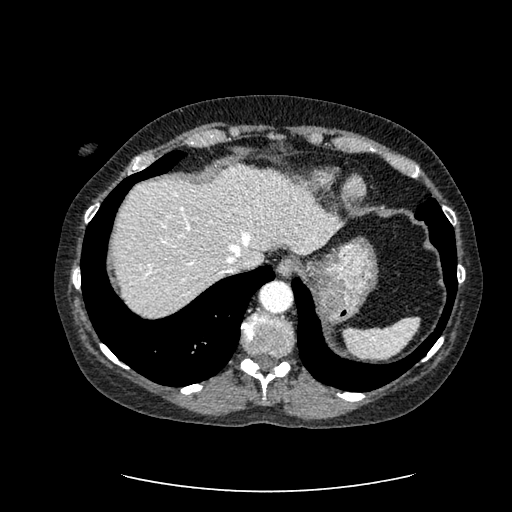

CT scan slice

Liver: (left=114, top=166, right=342, bottom=317).